FLAIR MR.
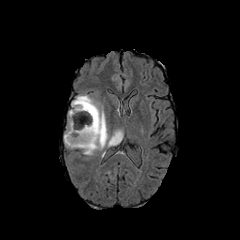
T1-weighted magnetic resonance.
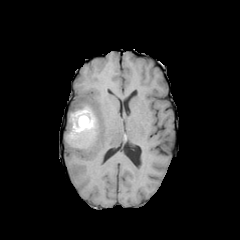
Post-contrast T1-weighted MR.
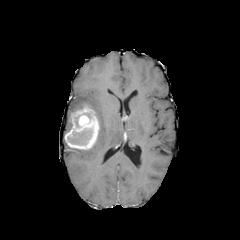
T2-weighted MRI.
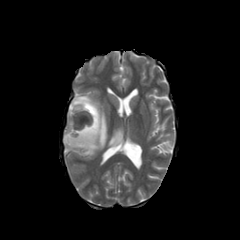
240x240 px.
2 edema regions appear at box(68, 94, 108, 155); box(107, 129, 123, 146). The enhancing tumor is located at box(64, 108, 99, 149). 3 non-enhancing tumor core regions are bounded by box(74, 112, 87, 127); box(72, 104, 92, 113); box(70, 129, 86, 141).